Image size 240x240
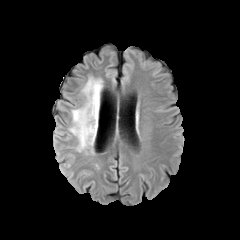
FLAIR MR image.
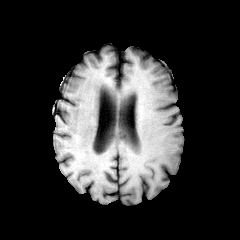
T1-weighted MR.
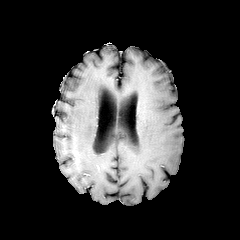
Same slice, post-contrast T1-weighted MR.
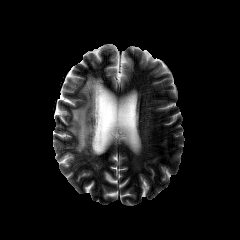
T2-weighted MRI.
Edema — (x1=68, y1=77, x2=103, y2=154).